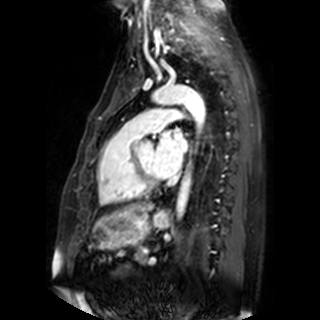
Image size 320x320. MRI. Cardiac.
Annotated regions:
* left atrium: bbox(154, 129, 187, 176)